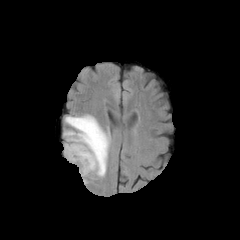
FLAIR magnetic resonance.
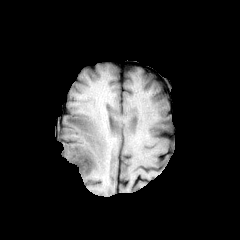
T1-weighted magnetic resonance.
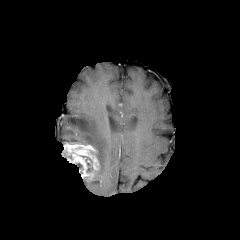
Post-contrast T1-weighted MR image.
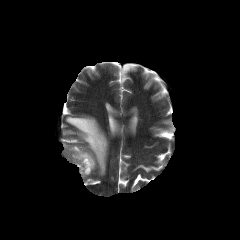
Same slice, T2-weighted MR.
Head | 240x240
The edema is at [x1=65, y1=115, x2=108, y2=175]. The enhancing tumor lies within [x1=64, y1=141, x2=98, y2=182].